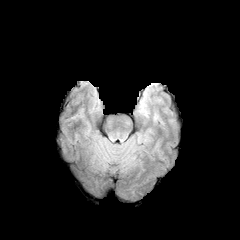
FLAIR MR.
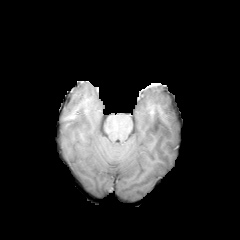
T1-weighted MR of the same slice.
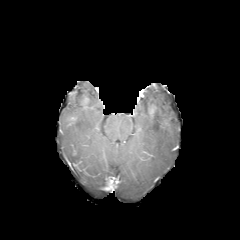
Same slice, post-contrast T1-weighted magnetic resonance.
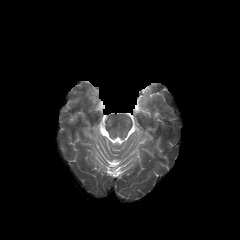
T2-weighted magnetic resonance.
Image size 240x240
Edema: bounding box [135, 134, 149, 144], [140, 98, 153, 116].